FLAIR magnetic resonance.
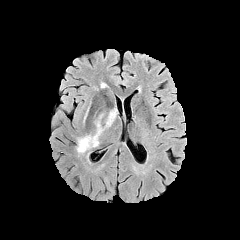
T1-weighted MRI.
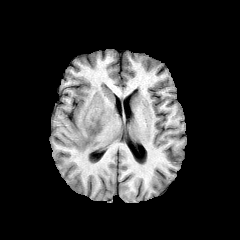
Post-contrast T1-weighted MR.
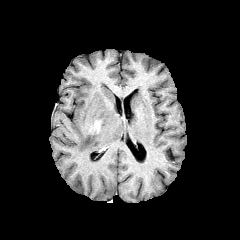
T2-weighted MR image.
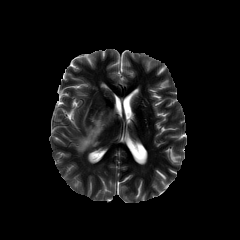
240x240
Edema = box(76, 107, 118, 154).
Enhancing tumor = box(87, 120, 101, 134).